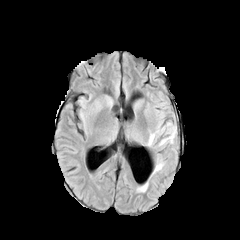
FLAIR magnetic resonance.
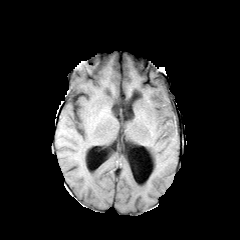
T1-weighted MR.
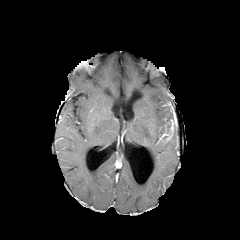
Post-contrast T1-weighted MR image.
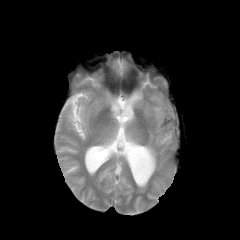
T2-weighted magnetic resonance.
Brain. 240x240 px.
{"edema": ["(left=146, top=110, right=176, bottom=147)", "(left=152, top=158, right=163, bottom=174)", "(left=137, top=181, right=148, bottom=192)"]}